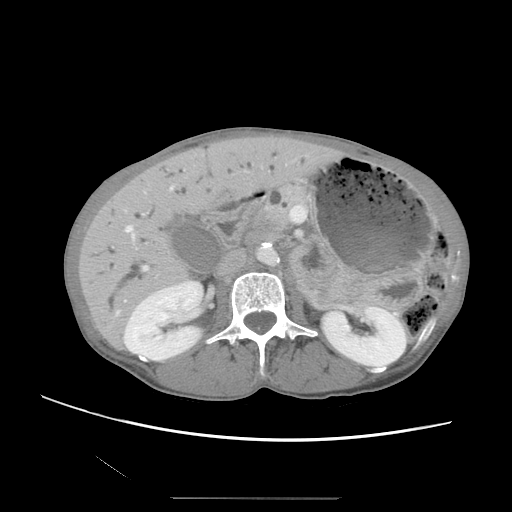

CT image
pancreatic_tumor:
  - [x1=245, y1=213, x2=277, y2=246]
pancreas:
  - [x1=258, y1=186, x2=304, y2=239]